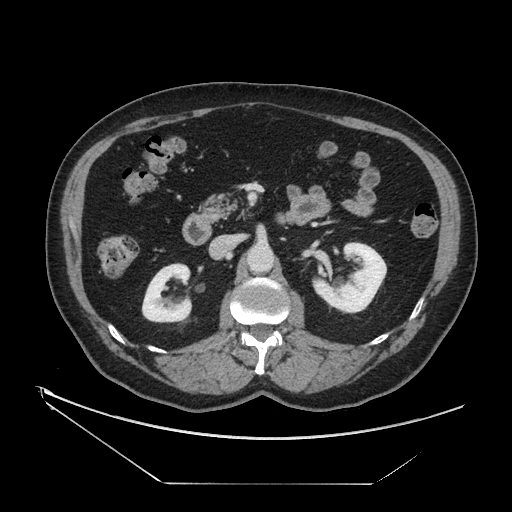

CT slice, 512x512
{
  "pancreas": [
    "205,192,240,215"
  ]
}